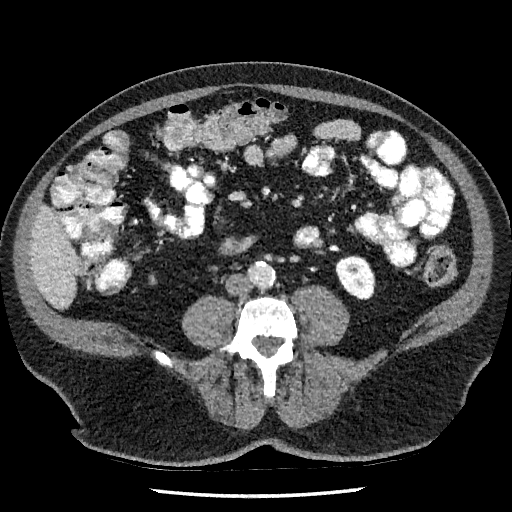

Abdomen | Computed tomography | Image size 512x512

{
  "kidney": [
    "x1=336, y1=257, x2=373, y2=298"
  ],
  "liver": [
    "x1=30, y1=206, x2=79, y2=308"
  ]
}